Slice 65/155 | Head | 240x240
FLAIR MR.
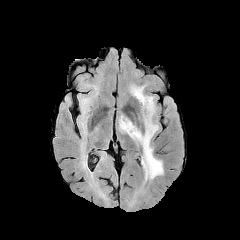
T1-weighted MR image.
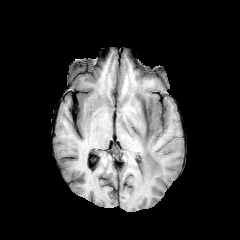
Post-contrast T1-weighted MRI.
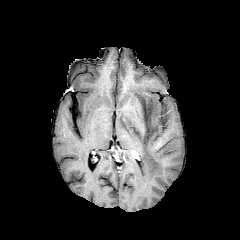
T2-weighted MR.
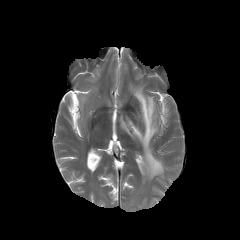
The edema is located at 119:85:165:180. The non-enhancing tumor core is bounded by 142:106:151:130.